CT. Slice index 345.
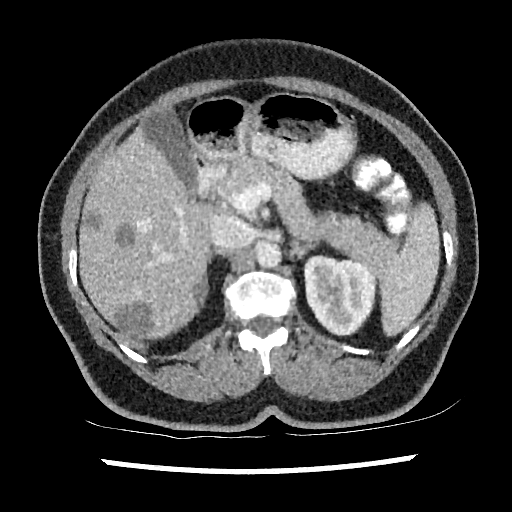
<segmentation>
  <kidney>305:257:374:334</kidney>
  <liver_lesion>114:304:153:338, 116:225:133:246, 83:214:101:230, 195:280:205:303</liver_lesion>
  <liver>79:128:210:339</liver>
</segmentation>